Abdomen; Computed tomography; Slice 68 of 171 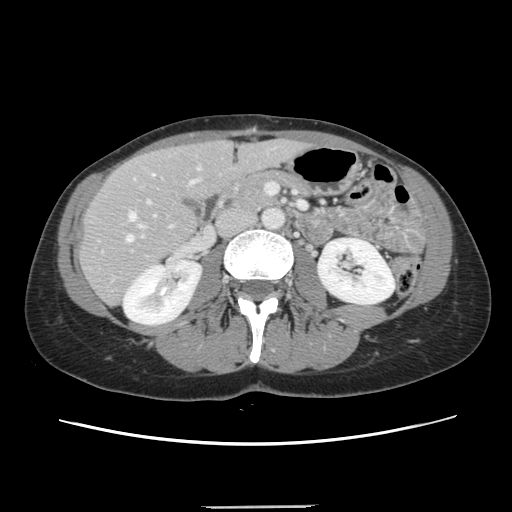

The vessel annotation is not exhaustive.
8 hepatic vessel regions are located at l=139, t=224, r=143, b=227; l=169, t=225, r=172, b=226; l=129, t=212, r=135, b=219; l=147, t=200, r=150, b=203; l=152, t=174, r=153, b=175; l=197, t=166, r=199, b=169; l=189, t=179, r=197, b=184; l=126, t=235, r=132, b=241.